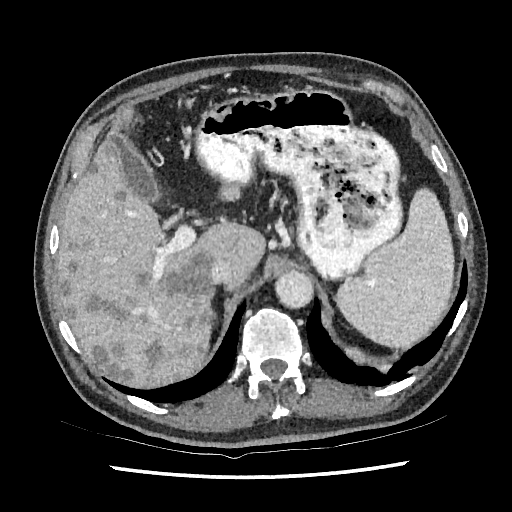

CT scan slice; 512x512 px
Liver lesion = (64, 306, 76, 320), (58, 281, 70, 296), (134, 271, 149, 286), (93, 344, 132, 381), (181, 314, 194, 328), (67, 258, 77, 272), (84, 293, 128, 319), (68, 241, 84, 251), (126, 296, 136, 305), (166, 251, 213, 297), (143, 339, 167, 369), (114, 190, 127, 203), (199, 309, 209, 326), (178, 341, 203, 358).
Liver = (220, 185, 238, 200), (55, 106, 264, 386).